Liver | Slice 480/647 | Image width 350 mm | CT slice 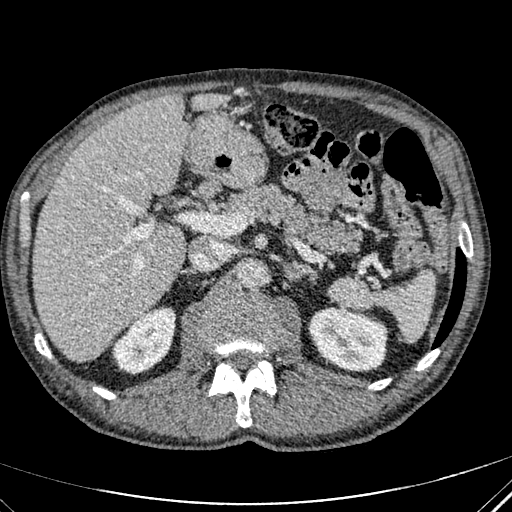

3 liver regions are bounded by l=34, t=96, r=188, b=360; l=192, t=94, r=228, b=109; l=200, t=182, r=219, b=195. The focal liver lesion appears at l=159, t=96, r=176, b=107. 2 kidney regions appear at l=310, t=308, r=385, b=369; l=114, t=309, r=174, b=372.